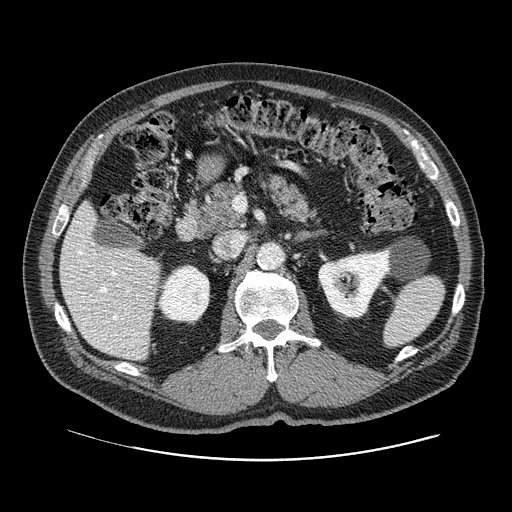
512x512, Abdomen, CT scan slice

Pancreas: bounding box <bbox>196, 182, 245, 234</bbox>, <bbox>255, 175, 318, 226</bbox>.